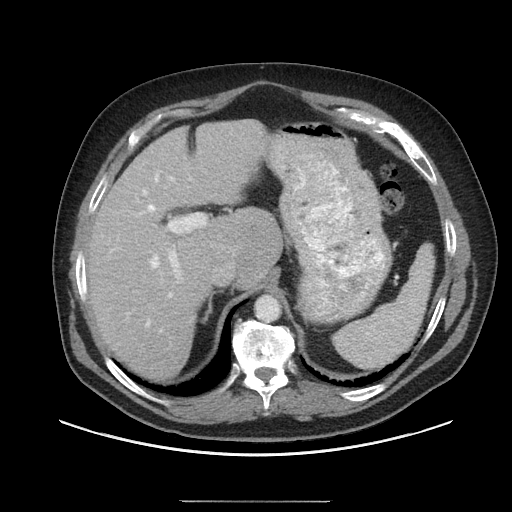 Abdomen. CT slice. 512x512.

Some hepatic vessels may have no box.
9 hepatic vessel regions are located at <box>168,294,171,296</box>, <box>151,256,158,267</box>, <box>169,177,174,181</box>, <box>169,214,204,231</box>, <box>143,190,146,195</box>, <box>169,253,180,282</box>, <box>148,205,154,211</box>, <box>155,171,158,181</box>, <box>146,321,149,325</box>.